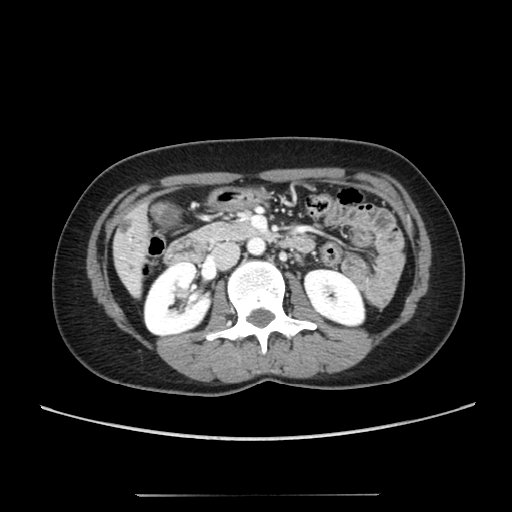

Computed tomography; Abdomen
• kidney: [305,270,363,324], [145,262,208,334]
• liver: [112,199,151,299]
• hepatic lesion: [119,217,133,233]